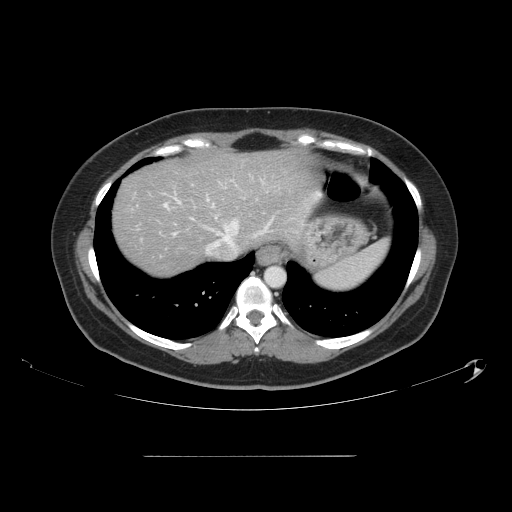
CT image
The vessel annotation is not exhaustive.
Hepatic vessel = left=212, top=205, right=213, bottom=207; left=206, top=247, right=208, bottom=253; left=164, top=204, right=167, bottom=207; left=217, top=220, right=237, bottom=237; left=215, top=216, right=216, bottom=217; left=177, top=201, right=179, bottom=203.